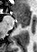 MR image | 37x52 px

posterior_hippocampus:
  - [18, 22, 28, 27]
anterior_hippocampus:
  - [15, 11, 28, 21]